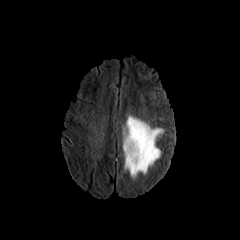
FLAIR MRI.
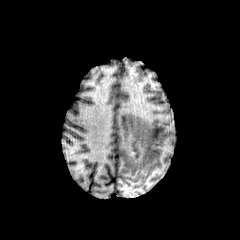
T1-weighted MR.
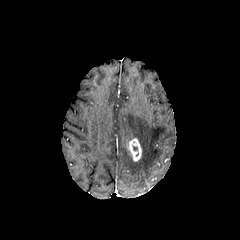
Post-contrast T1-weighted magnetic resonance.
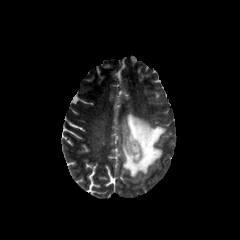
Same slice, T2-weighted MRI.
240x240 px, Brain
The edema appears at (left=120, top=113, right=165, bottom=180). The enhancing tumor is located at (left=127, top=139, right=141, bottom=161).